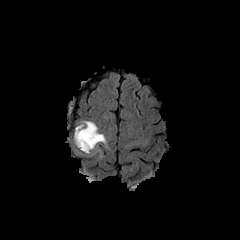
FLAIR MRI.
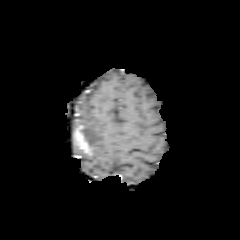
T1-weighted MR of the same slice.
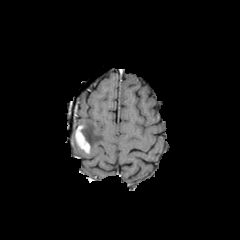
Post-contrast T1-weighted MRI of the same slice.
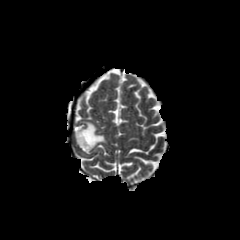
T2-weighted magnetic resonance.
Edema: x1=82, y1=121, x2=106, y2=153.
Enhancing tumor: x1=75, y1=125, x2=90, y2=153.
Non-enhancing tumor core: x1=81, y1=130, x2=92, y2=147.